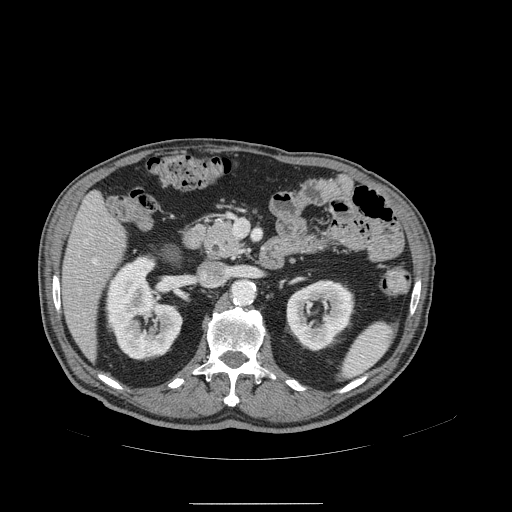 CT scan slice. Abdomen.

The pancreas is located at region(201, 216, 248, 261).